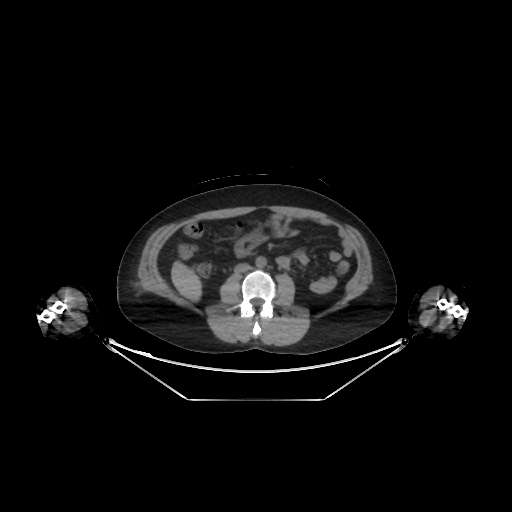

512x512. CT slice. Liver. Annotated regions:
* liver: 171 261 201 301